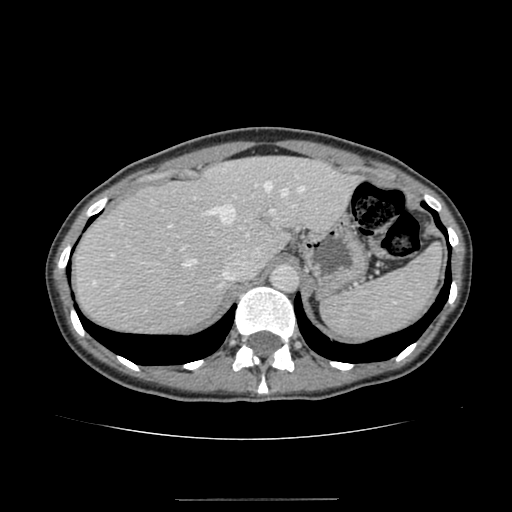

Abdomen. CT.
liver:
  - (74,156,360,333)